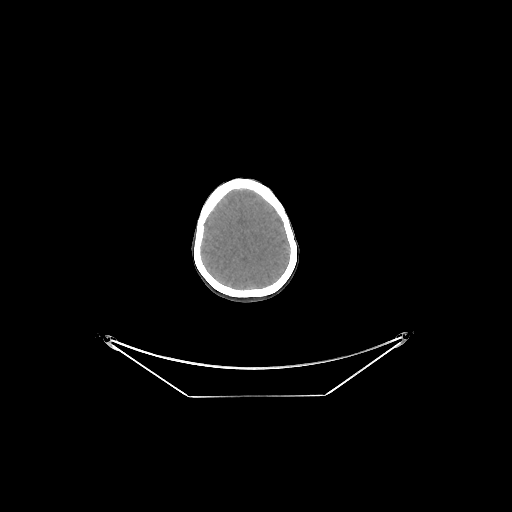

CT image. Head.

• brain: l=201, t=189, r=289, b=289